Slice 129/174. Computed tomography.
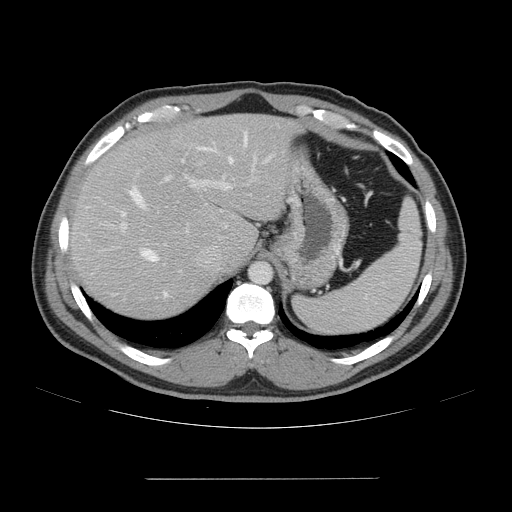

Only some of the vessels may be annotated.
Hepatic vessel: bounding box (244,132,247,146), (129,187,144,206), (164,291,167,296), (267,155,270,159), (252,156,256,169), (182,159,183,161), (197,146,209,149), (190,180,229,188), (122,212,125,216), (228,157,232,163), (141,249,157,260), (121,222,126,230), (164,177,169,180).